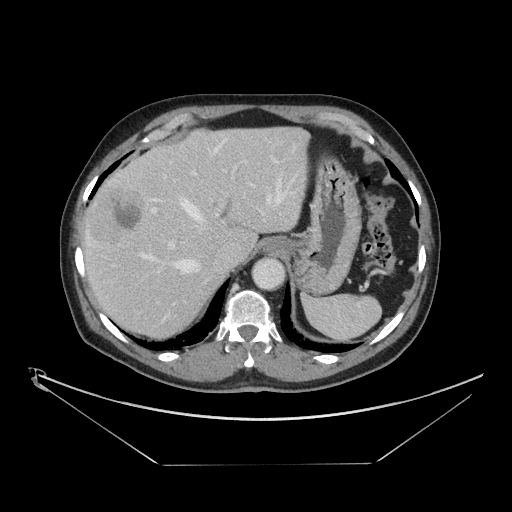
CT scan slice
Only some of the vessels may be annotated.
The liver tumor lies within [88, 186, 145, 244]. The top 15 hepatic vessel regions (of 16) appear at [164, 314, 167, 318], [275, 179, 284, 204], [182, 200, 203, 221], [251, 184, 254, 186], [191, 170, 195, 174], [176, 260, 199, 272], [140, 253, 153, 258], [151, 208, 155, 212], [272, 158, 277, 162], [267, 195, 270, 203], [213, 139, 226, 155], [149, 199, 153, 200], [168, 241, 174, 248], [292, 177, 294, 180], [234, 165, 236, 168].